Pelvis | CT scan slice | Slice 143 of 836 | 512x512

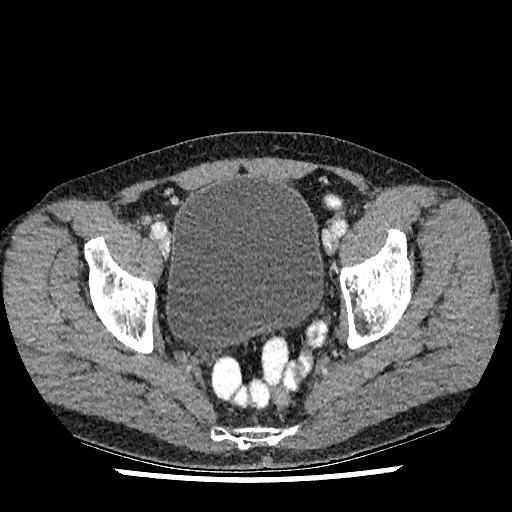 Segmented structures:
- urinary bladder: (x1=166, y1=177, x2=323, y2=352)